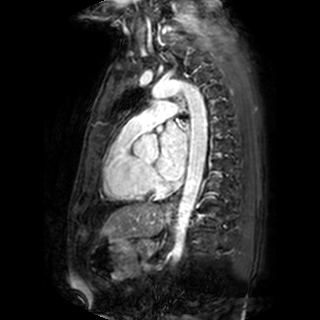 320x320 px. MR.

{
  "left_atrium": [
    "region(156, 121, 186, 181)"
  ]
}